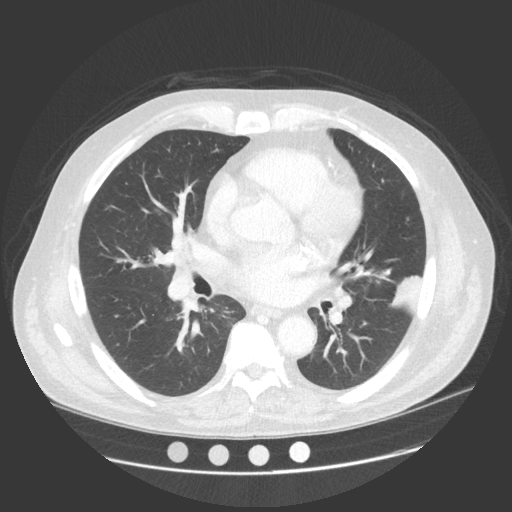

Thorax. CT slice. <segmentation>
  <lung_tumor>(388,275,422,315)</lung_tumor>
</segmentation>